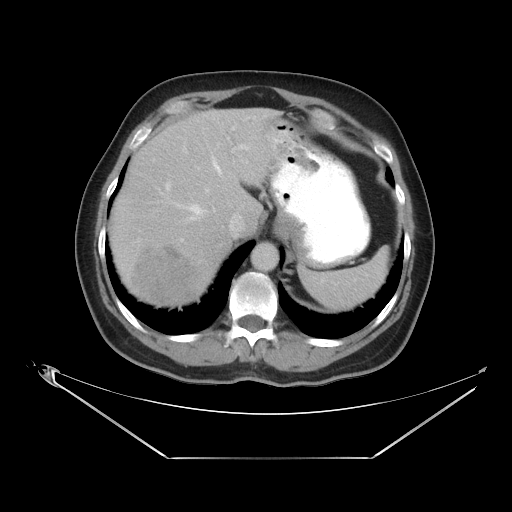
Abdomen, Computed tomography, 512x512
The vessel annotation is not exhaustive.
<segmentation>
  <liver_tumor>128:239:208:303</liver_tumor>
  <hepatic_vessel>243:116:249:120, 226:137:229:139, 184:206:202:222, 215:164:219:170, 231:144:250:152, 232:124:235:129</hepatic_vessel>
</segmentation>